Field of view 240x240 mm | 240x240 | Slice 61/155
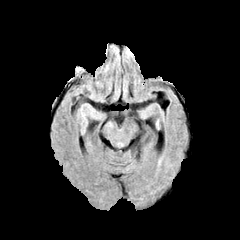
FLAIR magnetic resonance.
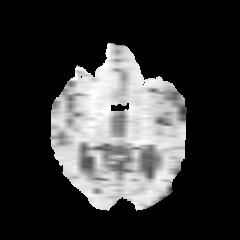
T1-weighted MR image.
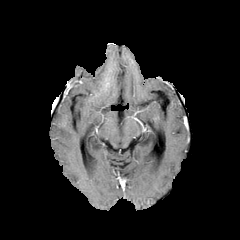
Post-contrast T1-weighted MR image of the same slice.
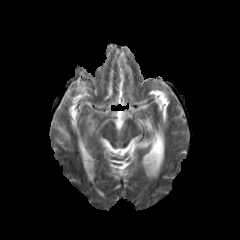
T2-weighted MR image of the same slice.
- edema: (80, 82, 91, 92)